Abdomen | Computed tomography | Slice 482 of 647

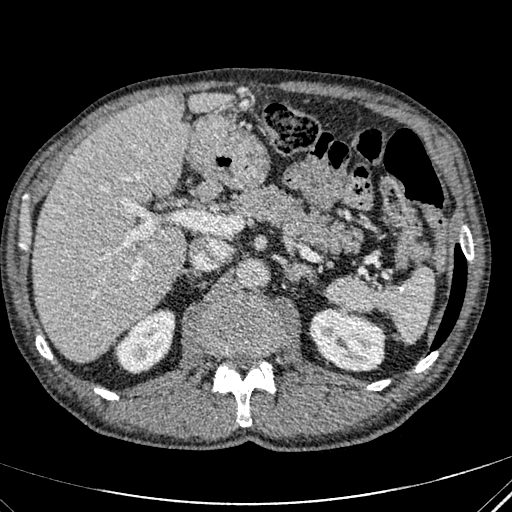 3 liver regions are located at x1=199 y1=183 x2=218 y2=198, x1=33 y1=97 x2=189 y2=361, x1=189 y1=93 x2=232 y2=111. The hepatic lesion lies within x1=159 y1=95 x2=177 y2=107. 2 kidney regions are bounded by x1=311 y1=310 x2=383 y2=369, x1=118 y1=312 x2=173 y2=371.